Head. Slice index 57.
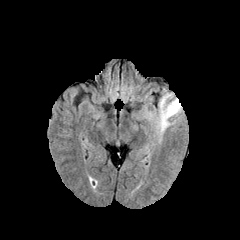
FLAIR MRI.
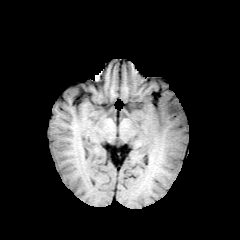
T1-weighted MR image of the same slice.
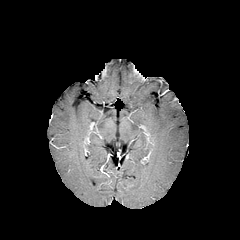
Post-contrast T1-weighted MR image of the same slice.
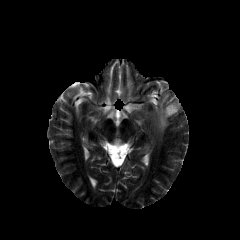
T2-weighted magnetic resonance.
<segmentation>
  <enhancing_tumor>x1=170 y1=98 x2=181 y2=108</enhancing_tumor>
  <edema>x1=142 y1=92 x2=182 y2=139</edema>
</segmentation>